MRI slice; Medial temporal lobe
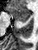 Anterior hippocampus: x1=7 y1=6 x2=30 y2=19.
Posterior hippocampus: x1=16 y1=20 x2=27 y2=22.